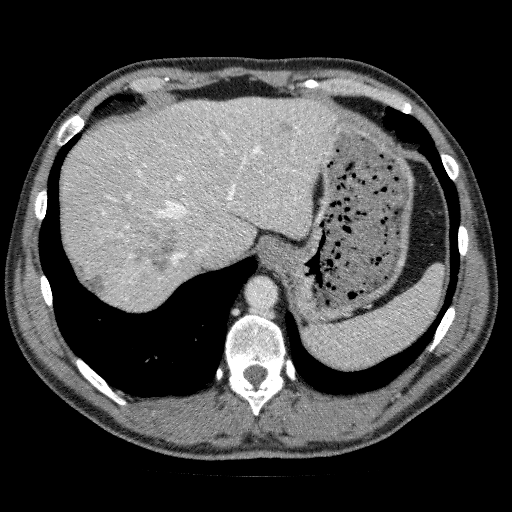
Liver, CT image

The liver appears at (left=61, top=97, right=330, bottom=312). 3 hepatic lesion regions are located at (left=276, top=120, right=292, bottom=133), (left=131, top=226, right=179, bottom=276), (left=70, top=254, right=106, bottom=297).